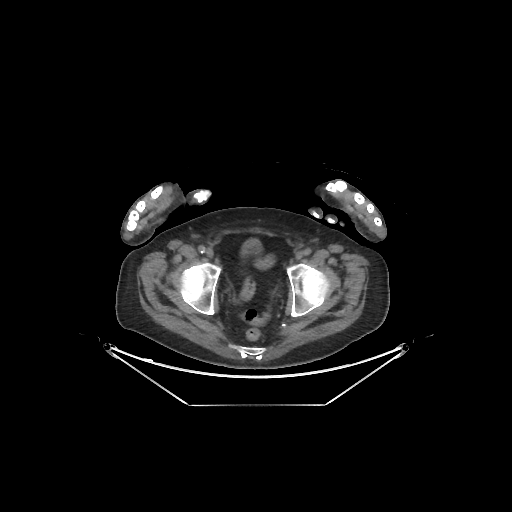
CT.

6 bone regions appear at [194,191,205,201], [287,264,330,316], [178,263,220,314], [126,186,162,230], [326,181,381,226], [239,347,264,359].